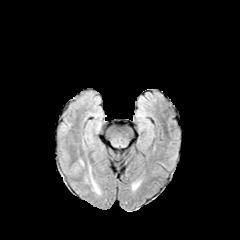
FLAIR magnetic resonance.
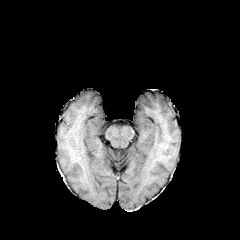
T1-weighted MR image.
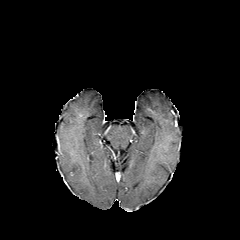
Same slice, post-contrast T1-weighted magnetic resonance.
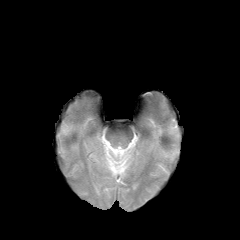
Same slice, T2-weighted magnetic resonance.
240x240 px; Head
Segmented structures:
- edema: [92, 180, 100, 194]